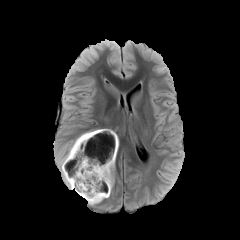
FLAIR MR.
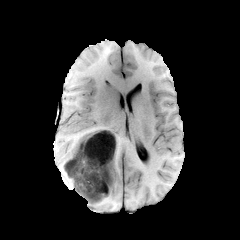
T1-weighted magnetic resonance.
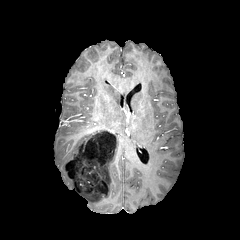
Post-contrast T1-weighted MRI.
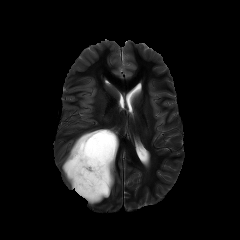
Same slice, T2-weighted magnetic resonance.
Head
* edema: (x1=86, y1=183, x2=113, y2=204), (x1=102, y1=130, x2=113, y2=141), (x1=62, y1=138, x2=77, y2=188)
* non-enhancing tumor core: (x1=65, y1=128, x2=113, y2=200)